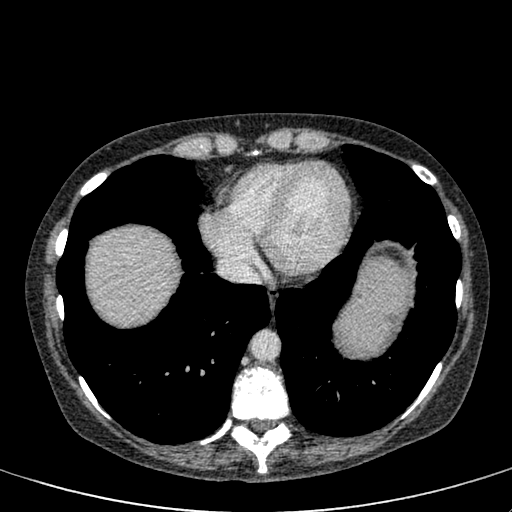 CT
The liver is located at x1=87 y1=228 x2=177 y2=324.